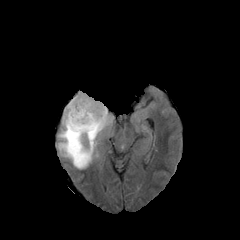
FLAIR MRI.
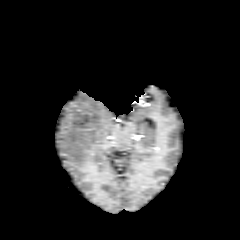
T1-weighted MR.
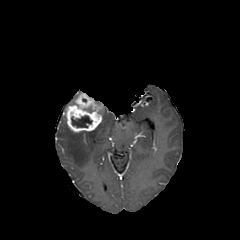
Same slice, post-contrast T1-weighted MR image.
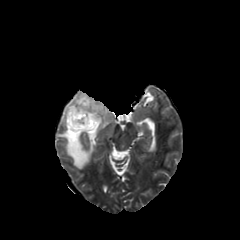
T2-weighted MR image.
Non-enhancing tumor core: <box>71,115,92,127</box>.
Edema: <box>57,108,113,168</box>.
Enhancing tumor: <box>63,91,105,132</box>.